FLAIR MR.
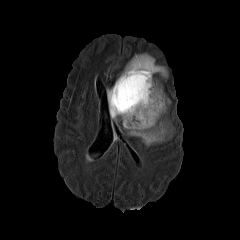
T1-weighted MR image.
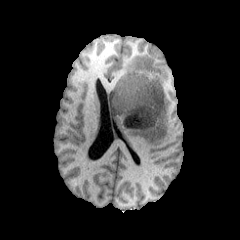
Post-contrast T1-weighted MRI.
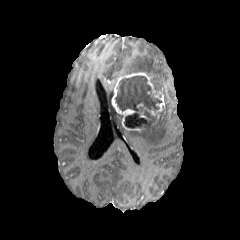
T2-weighted magnetic resonance.
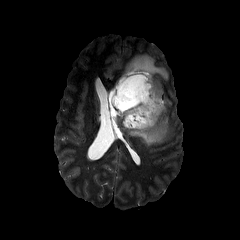
Head.
The non-enhancing tumor core is located at (115,76,166,130). The enhancing tumor appears at (112,72,164,131). 3 edema regions are bounded by (120,52,167,85), (126,117,171,146), (106,87,122,118).